Brain | 240x240
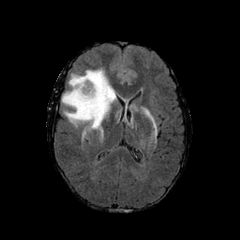
FLAIR MR.
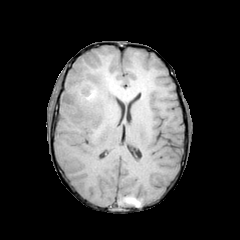
T1-weighted MRI of the same slice.
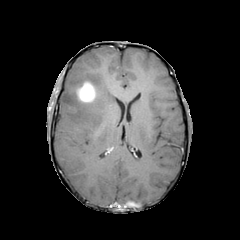
Post-contrast T1-weighted magnetic resonance.
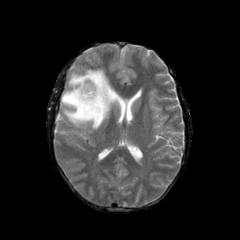
T2-weighted MRI.
Edema: bounding box {"x1": 61, "y1": 68, "x2": 116, "y2": 129}.
Enhancing tumor: bounding box {"x1": 76, "y1": 82, "x2": 96, "y2": 102}.